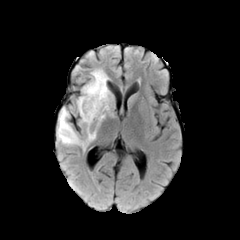
FLAIR MRI.
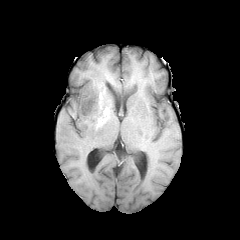
T1-weighted MR.
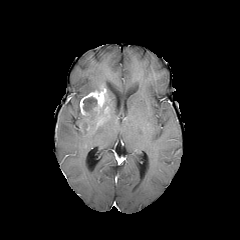
Post-contrast T1-weighted MR.
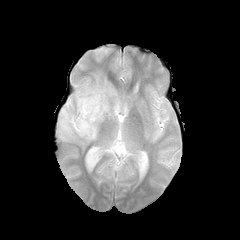
Same slice, T2-weighted MR image.
Brain; Image size 240x240
Enhancing tumor: x1=79, y1=86, x2=106, y2=115.
Edema: x1=56, y1=89, x2=113, y2=150; x1=79, y1=69, x2=109, y2=97.
Non-enhancing tumor core: x1=78, y1=97, x2=103, y2=124.